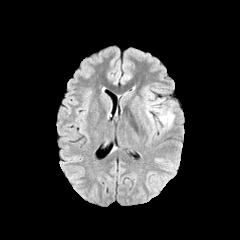
FLAIR MR image.
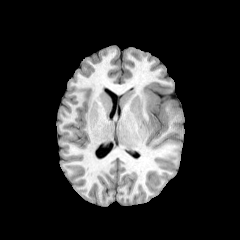
T1-weighted magnetic resonance of the same slice.
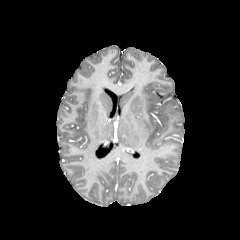
Same slice, post-contrast T1-weighted MR image.
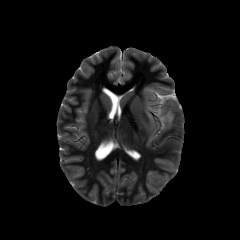
T2-weighted MRI.
Head
The edema appears at x1=144, y1=89, x2=174, y2=129.